MR image. Image width 33 mm. 33x51 px. Hippocampus. 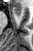 <segmentation>
  <anterior_hippocampus>box(13, 8, 21, 15)</anterior_hippocampus>
</segmentation>